Slice 108 of 155
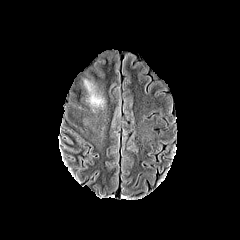
FLAIR magnetic resonance.
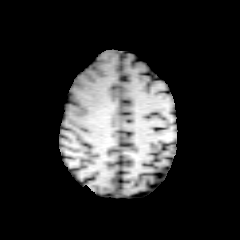
T1-weighted MR of the same slice.
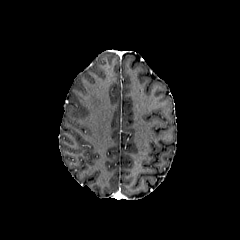
Post-contrast T1-weighted MR image of the same slice.
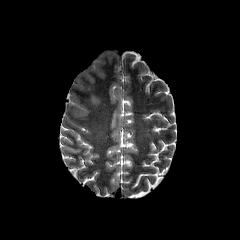
Same slice, T2-weighted MR.
- edema: bbox(87, 86, 103, 107)